FLAIR MRI.
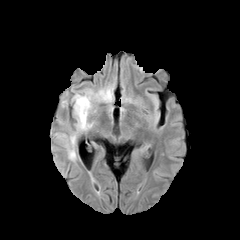
T1-weighted MRI.
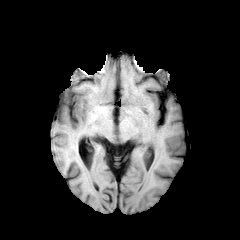
Post-contrast T1-weighted MR.
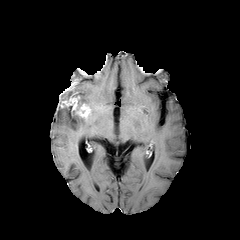
T2-weighted MR image.
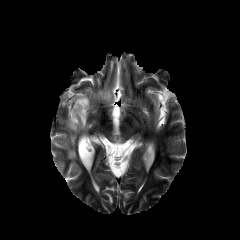
edema: bbox=[74, 84, 113, 112]; bbox=[57, 106, 92, 160] | enhancing tumor: bbox=[64, 96, 91, 120] | non-enhancing tumor core: bbox=[62, 90, 79, 102]